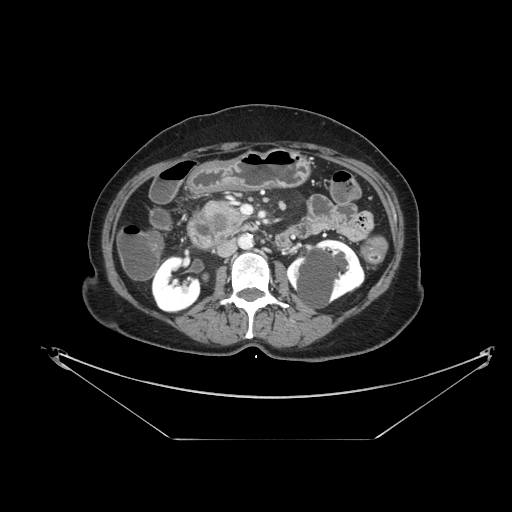
CT scan slice
{
  "pancreas": [
    "[201, 201, 246, 244]"
  ],
  "pancreatic_tumor": [
    "[211, 213, 227, 231]"
  ]
}